Brain
FLAIR MR.
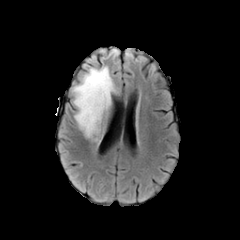
T1-weighted magnetic resonance.
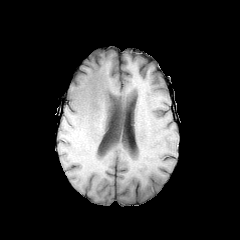
Post-contrast T1-weighted MR image.
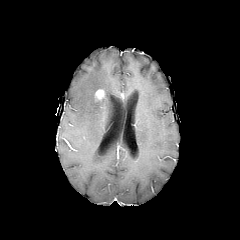
T2-weighted magnetic resonance.
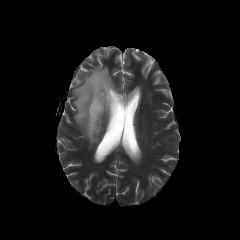
The edema lies within (x1=71, y1=66, x2=117, y2=142). The enhancing tumor is at (x1=95, y1=89, x2=104, y2=99).